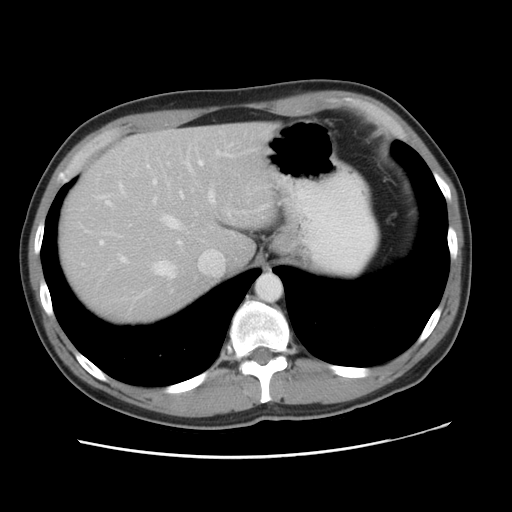
CT slice

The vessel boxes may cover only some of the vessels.
[15/16] hepatic vessel: l=153, t=198, r=155, b=200; l=201, t=250, r=214, b=255; l=216, t=150, r=223, b=154; l=152, t=260, r=176, b=277; l=161, t=215, r=182, b=229; l=208, t=191, r=213, b=201; l=153, t=179, r=155, b=183; l=99, t=240, r=103, b=245; l=119, t=255, r=126, b=262; l=177, t=239, r=180, b=242; l=184, t=158, r=190, b=168; l=179, t=191, r=182, b=196; l=119, t=183, r=123, b=193; l=199, t=160, r=202, b=164; l=98, t=195, r=111, b=205